FLAIR MRI.
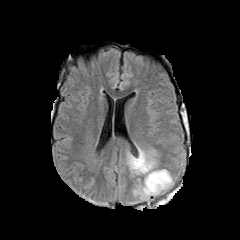
T1-weighted MRI.
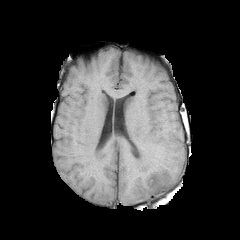
Post-contrast T1-weighted magnetic resonance.
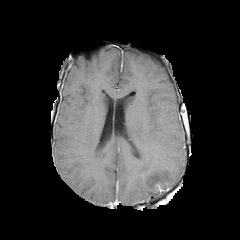
T2-weighted MR image.
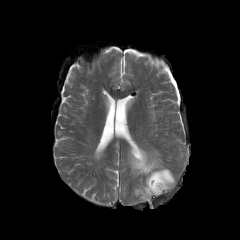
Head
The edema lies within 127 145 175 200.